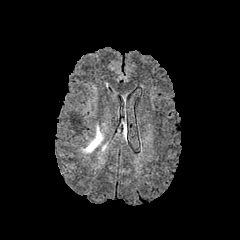
FLAIR MR.
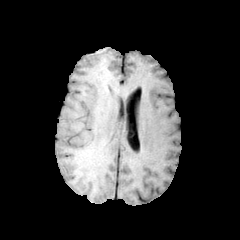
Same slice, T1-weighted MR image.
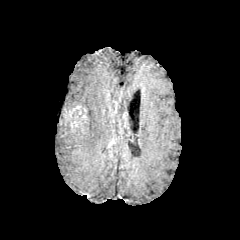
Post-contrast T1-weighted magnetic resonance.
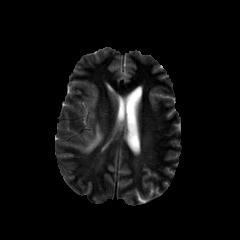
T2-weighted MR.
Head
non-enhancing tumor core: left=62, top=107, right=86, bottom=125 | edema: left=81, top=122, right=104, bottom=153